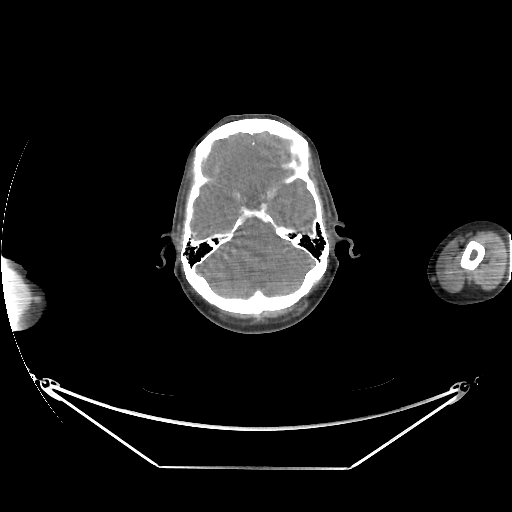 512x512 px, CT scan slice
Brain: bounding box 189,131,316,299.